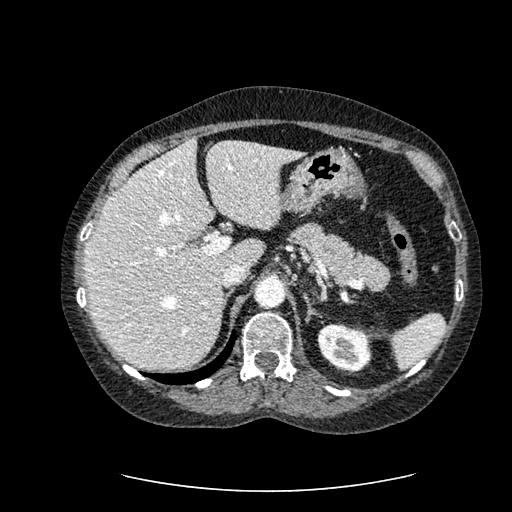

CT; 512x512 px
Liver: 205, 140, 308, 229; 83, 138, 263, 368.
Kidney: 318, 325, 370, 371.